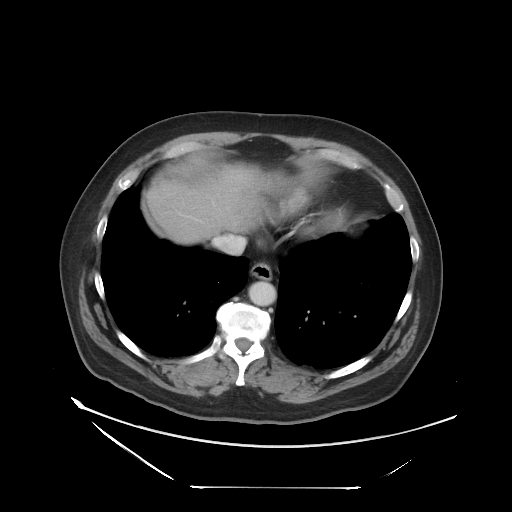 CT | Liver

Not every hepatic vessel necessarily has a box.
Annotated regions:
* hepatic vessel: rect(215, 240, 218, 244); rect(228, 235, 232, 237)